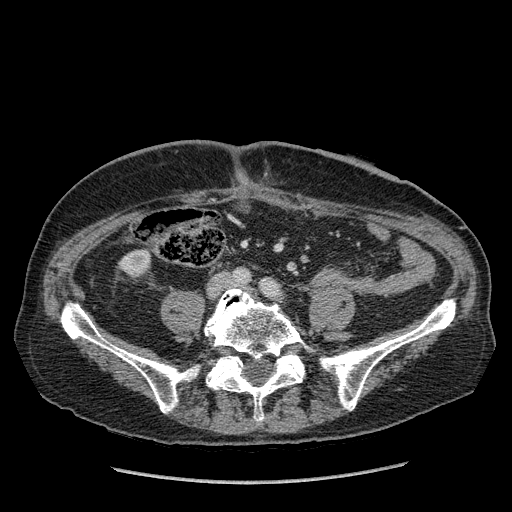

Abdomen, Computed tomography

The kidney is at 119, 250, 150, 276.